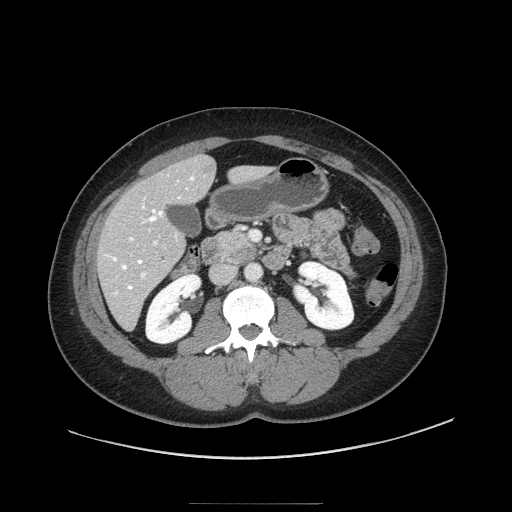
CT slice. <segmentation>
  <pancreas>box=[217, 230, 261, 266]</pancreas>
  <pancreatic_tumor>box=[226, 242, 258, 263]</pancreatic_tumor>
</segmentation>